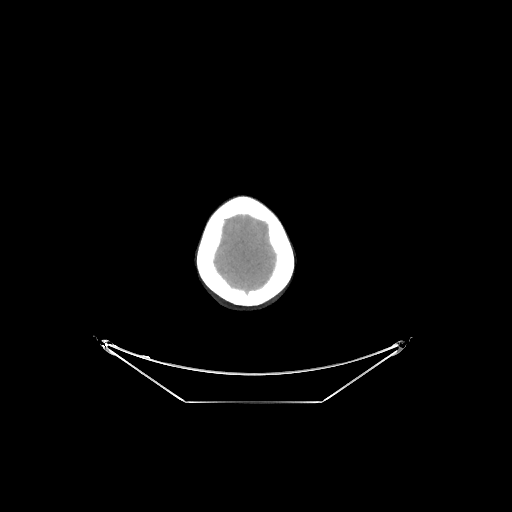 512x512 | CT slice

{"brain": ["<box>213,214,276,294</box>"]}